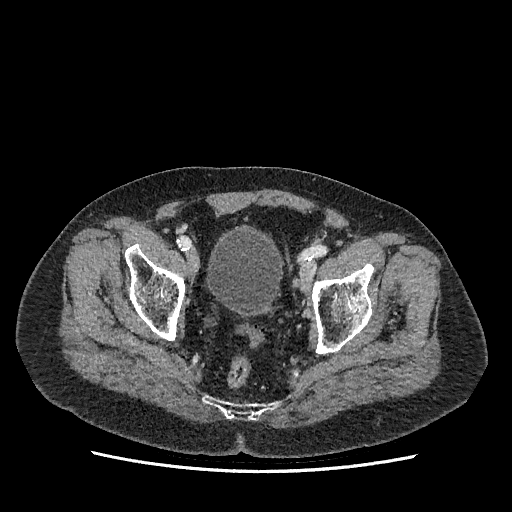 Computed tomography; Image size 512x512
The urinary bladder lies within 206 231 281 313.